Slice 287/537. CT image.

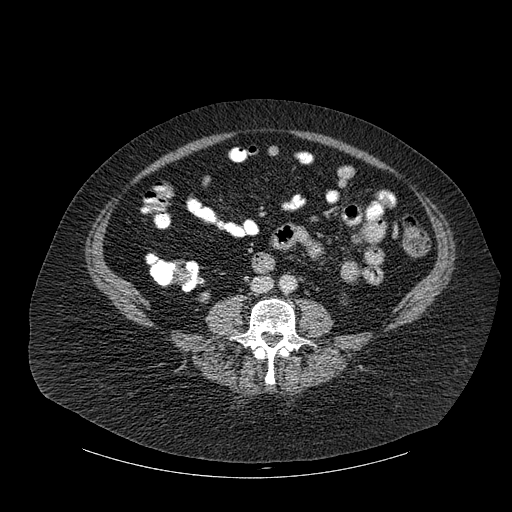
bone:
  - x1=233, y1=299, x2=309, y2=384